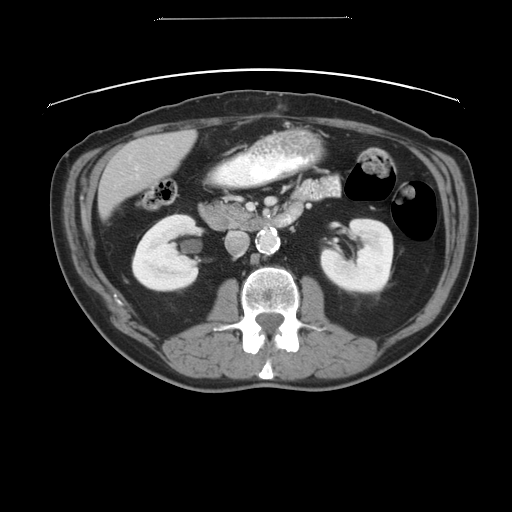 Image size 512x512 | Computed tomography | Abdomen
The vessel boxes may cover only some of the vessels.
Hepatic vessel: bounding box [x1=135, y1=165, x2=138, y2=168], [x1=137, y1=175, x2=138, y2=178].